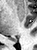

Medial temporal lobe. Image size 37x50. MR.
The posterior hippocampus is at <bbox>14, 39, 16, 40</bbox>.